Image size 512x512, CT scan slice
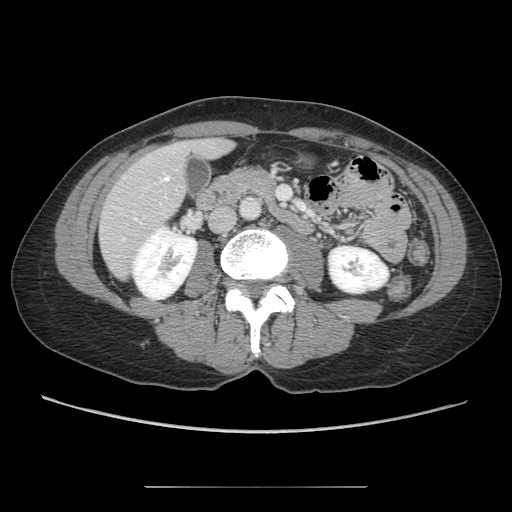 The pancreas is located at l=226, t=167, r=277, b=200.